512x512. Liver. CT scan slice.
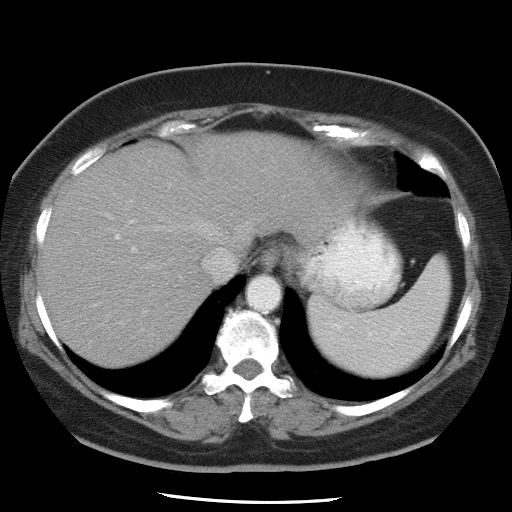

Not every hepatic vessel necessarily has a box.
Hepatic vessel: (141, 263, 165, 269), (116, 235, 118, 237), (203, 248, 235, 278), (164, 272, 165, 274), (235, 221, 249, 239), (153, 217, 226, 241).